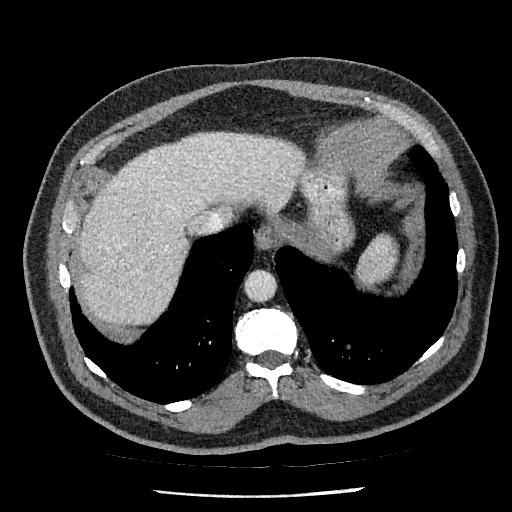

CT slice
Liver: bounding box [x1=79, y1=133, x2=302, y2=324].